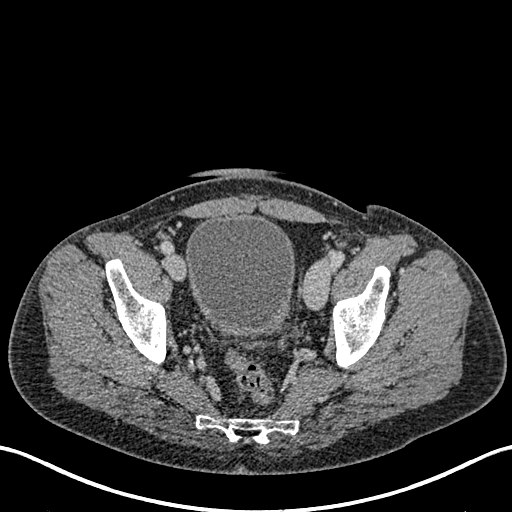
Image size 512x512, Lower abdomen, CT scan slice
The urinary bladder is at x1=185, y1=215, x2=294, y2=337.